CT scan slice; Field of view 335x335 mm 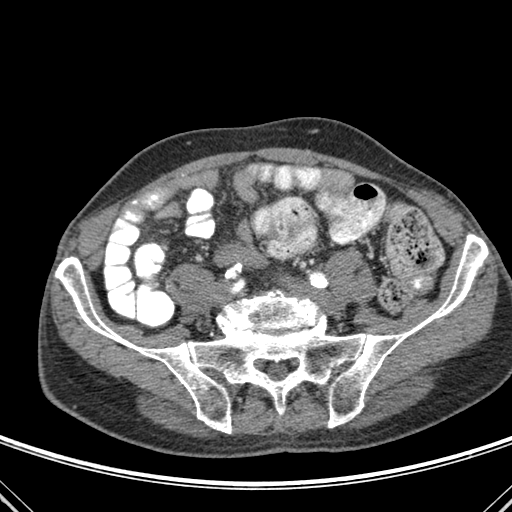
{"bone": ["<bbox>55, 234, 488, 433</bbox>"]}